Computed tomography. Slice 583 of 871.
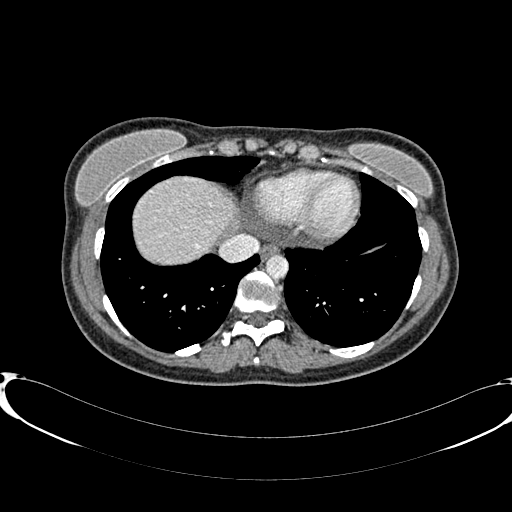 Segmented structures:
- liver: [134,178,235,264]